CT scan slice, Field of view 333x333 mm 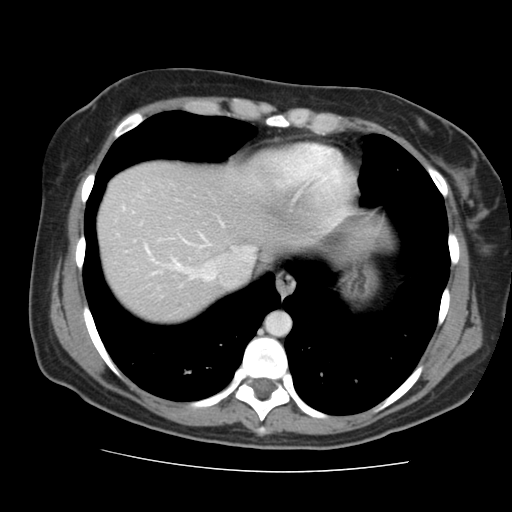 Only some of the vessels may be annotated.
Findings:
- hepatic vessel: 206 274 213 279, 146 248 147 251, 174 261 179 268